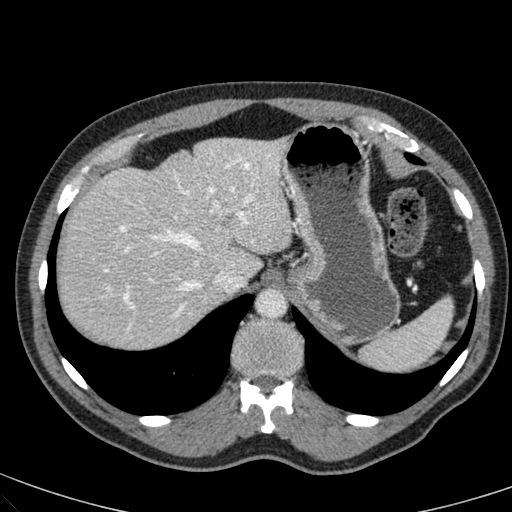 CT image. Liver. • liver: region(60, 136, 290, 348)